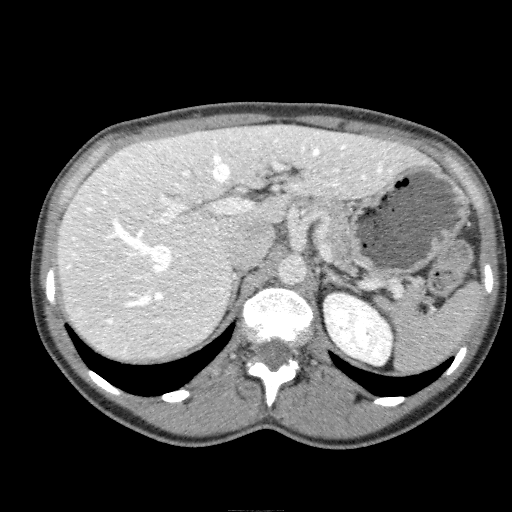

Computed tomography.

{"kidney": ["box=[324, 294, 391, 364]"], "liver": ["box=[57, 123, 435, 360]"]}